MR image | Hippocampus

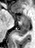

anterior hippocampus: (18, 15, 29, 22) | posterior hippocampus: (14, 23, 30, 36)